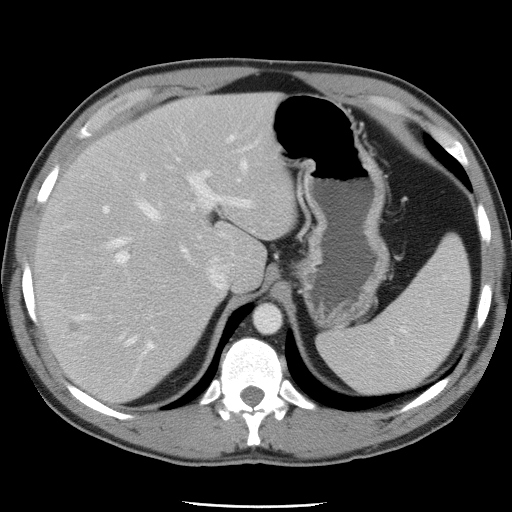
Computed tomography | Liver
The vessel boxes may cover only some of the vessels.
Hepatic vessel: <bbox>126, 336, 136, 343</bbox>, <bbox>141, 174, 144, 178</bbox>, <bbox>147, 340, 151, 348</bbox>, <bbox>73, 314, 90, 319</bbox>, <bbox>103, 205, 108, 213</bbox>, <bbox>106, 237, 130, 264</bbox>, <bbox>207, 257, 229, 288</bbox>, <bbox>181, 247, 187, 256</bbox>, <bbox>229, 136, 233, 140</bbox>, <bbox>188, 171, 252, 208</bbox>, <bbox>136, 199, 160, 221</bbox>, <bbox>241, 161, 245, 168</bbox>.